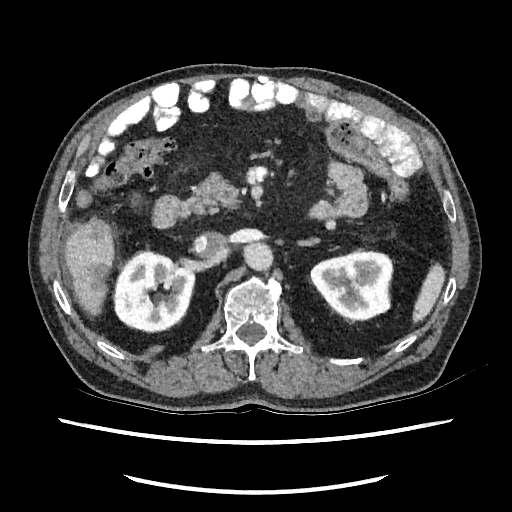

CT slice
Focal liver lesion: bounding box (86, 264, 107, 290), (91, 220, 105, 239).
Liver: bounding box (66, 219, 113, 313).
Kidney: bounding box (113, 250, 195, 332), (311, 249, 393, 322).